CT 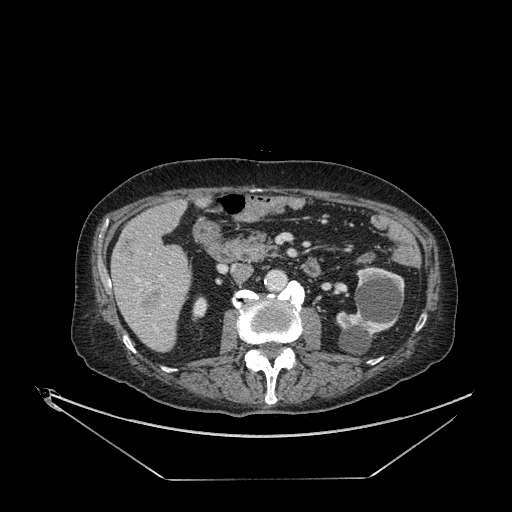 * kidney: {"x1": 193, "y1": 298, "x2": 206, "y2": 316}, {"x1": 337, "y1": 311, "x2": 395, "y2": 335}, {"x1": 357, "y1": 267, "x2": 403, "y2": 293}, {"x1": 334, "y1": 283, "x2": 346, "y2": 293}, {"x1": 322, "y1": 283, "x2": 331, "y2": 290}
* liver: {"x1": 112, "y1": 201, "x2": 190, "y2": 352}
* liver lesion: {"x1": 141, "y1": 290, "x2": 160, "y2": 313}, {"x1": 120, "y1": 238, "x2": 136, "y2": 257}